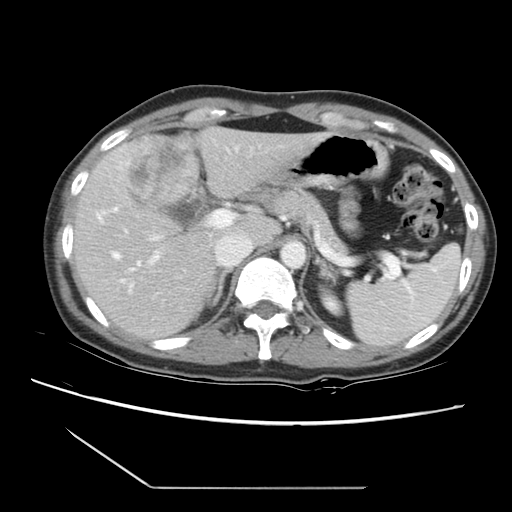 512x512 px; Computed tomography; Liver

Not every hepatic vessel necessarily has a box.
liver tumor: bbox=[129, 131, 195, 204] | [15/17] hepatic vessel: bbox=[96, 207, 118, 222]; bbox=[211, 209, 225, 228]; bbox=[239, 232, 244, 237]; bbox=[113, 147, 129, 170]; bbox=[235, 146, 238, 151]; bbox=[121, 280, 133, 293]; bbox=[119, 177, 122, 179]; bbox=[148, 235, 161, 241]; bbox=[149, 251, 159, 264]; bbox=[112, 252, 120, 259]; bbox=[124, 230, 127, 232]; bbox=[251, 148, 252, 152]; bbox=[225, 235, 233, 239]; bbox=[226, 148, 230, 152]; bbox=[129, 261, 141, 271]